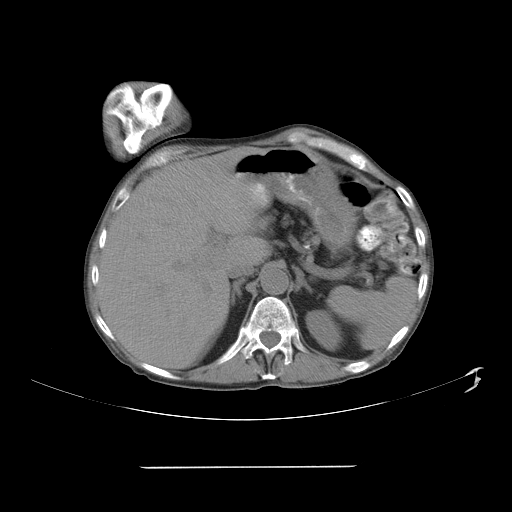

Computed tomography; Abdomen

The spleen is located at [331,275,416,348].